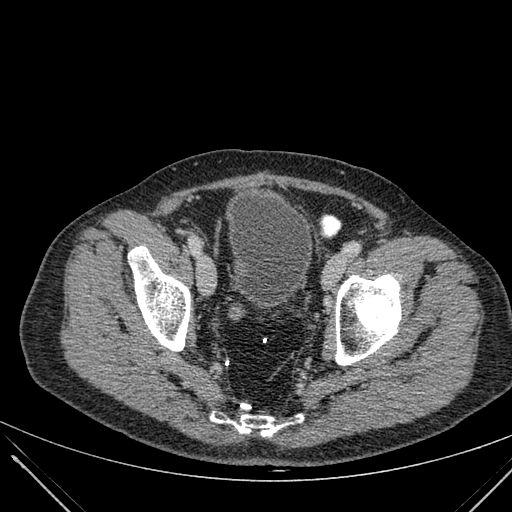
Computed tomography | Lower abdomen
Urinary bladder: x1=229 y1=195 x2=312 y2=303.